Slice index 21 | CT
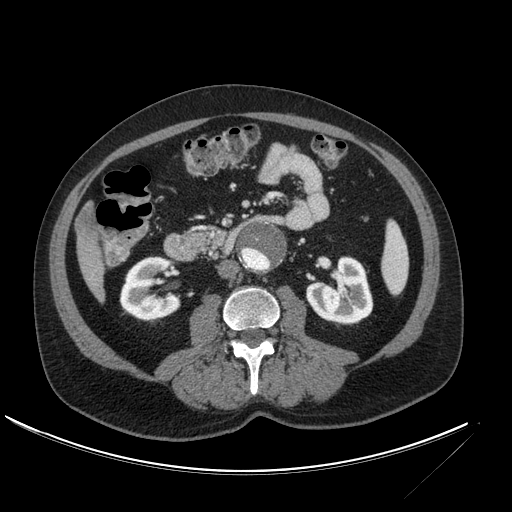

Kidney at x1=307 y1=258 x2=372 y2=322, x1=121 y1=257 x2=178 y2=319.
Liver at x1=77 y1=234 x2=105 y2=302, x1=84 y1=201 x2=97 y2=225.
Liver lesion at x1=75 y1=203 x2=98 y2=241.